CT scan slice

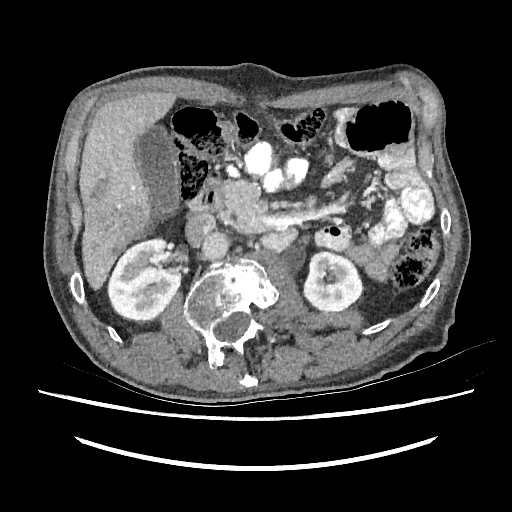

2 kidney regions are bounded by {"x1": 108, "y1": 240, "x2": 180, "y2": 319}, {"x1": 304, "y1": 252, "x2": 361, "y2": 311}. 4 hepatic lesion regions are bounded by {"x1": 91, "y1": 176, "x2": 106, "y2": 203}, {"x1": 92, "y1": 242, "x2": 99, "y2": 250}, {"x1": 89, "y1": 204, "x2": 146, "y2": 242}, {"x1": 112, "y1": 243, "x2": 122, "y2": 254}. The liver lies within {"x1": 79, "y1": 91, "x2": 175, "y2": 289}.